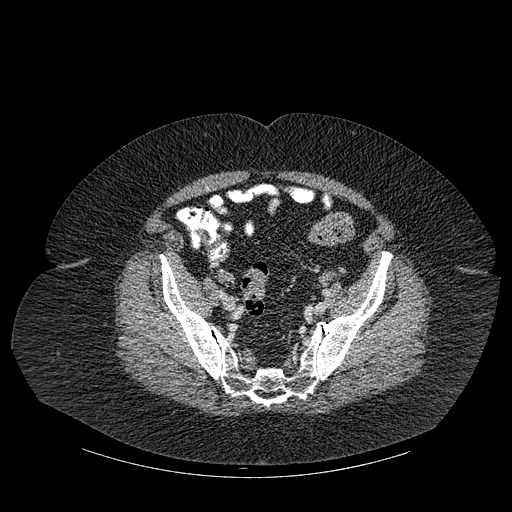

CT
2 bone regions are located at bbox=[228, 191, 240, 200]; bbox=[160, 251, 392, 406].